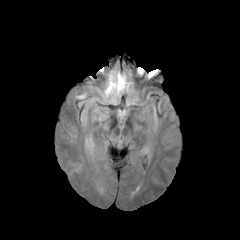
FLAIR MR.
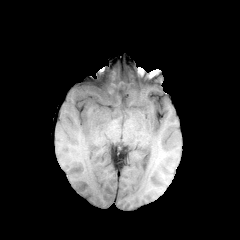
T1-weighted MR image of the same slice.
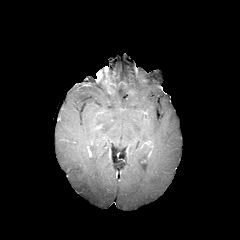
Same slice, post-contrast T1-weighted MRI.
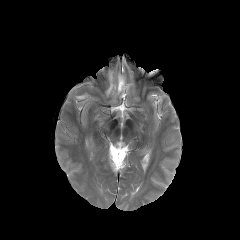
T2-weighted magnetic resonance.
Head
3 edema regions are located at 118, 109, 127, 119; 81, 64, 133, 104; 75, 92, 87, 99.